CT slice | Abdomen | Slice index 38 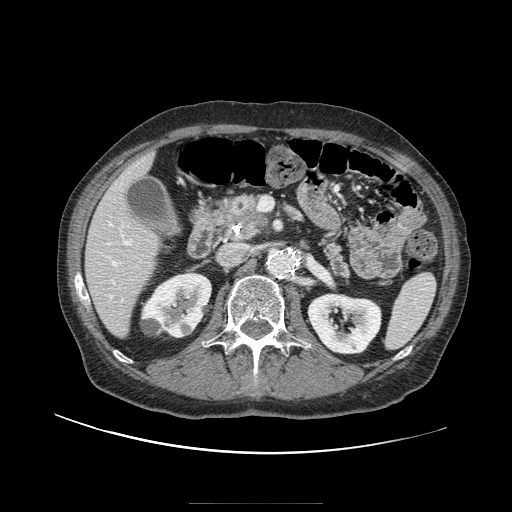 Pancreas: bounding box box(324, 241, 349, 279); box(224, 194, 268, 239).
Pancreatic tumor: bounding box box(228, 210, 264, 225).